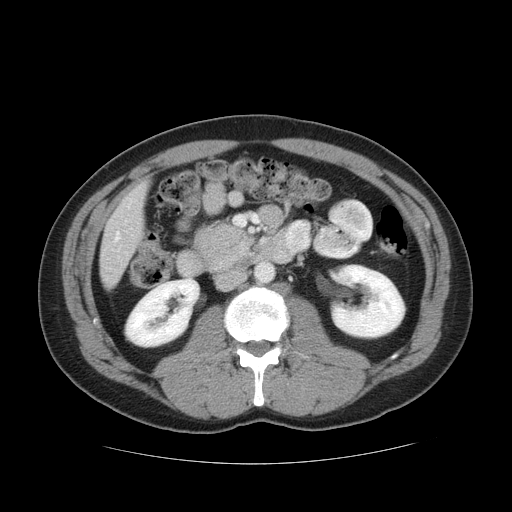

CT. Annotated regions:
* pancreatic tumor: x1=194, y1=224, x2=252, y2=271
* pancreas: x1=194, y1=245, x2=222, y2=273